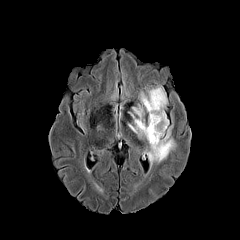
FLAIR MR.
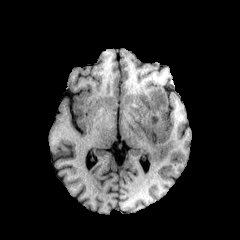
T1-weighted MRI of the same slice.
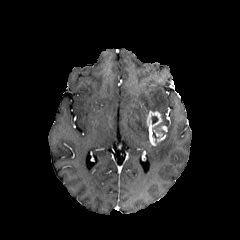
Post-contrast T1-weighted MR.
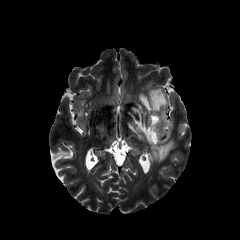
T2-weighted magnetic resonance.
Edema — (x1=139, y1=85, x2=168, y2=126), (x1=148, y1=127, x2=176, y2=169), (x1=128, y1=107, x2=149, y2=142).
Enhancing tumor — (x1=145, y1=111, x2=167, y2=146).
Non-enhancing tumor core — (x1=139, y1=109, x2=148, y2=129).